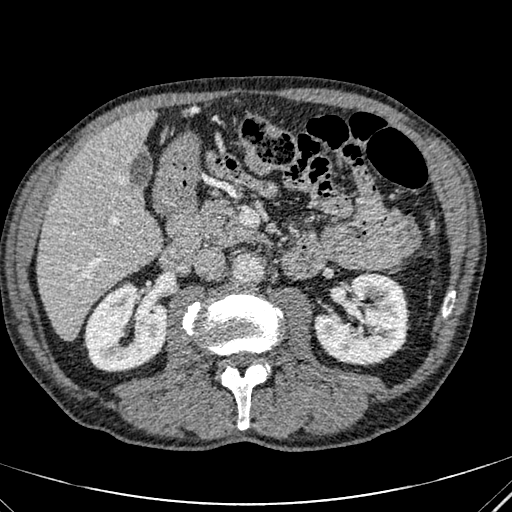

Liver; CT slice; Image size 512x512
2 kidney regions are located at box(86, 286, 165, 369); box(316, 274, 406, 363). The liver is located at box(37, 110, 161, 340).